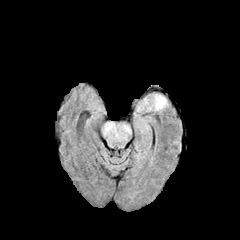
FLAIR magnetic resonance.
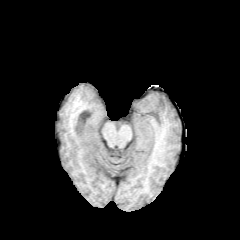
T1-weighted MRI.
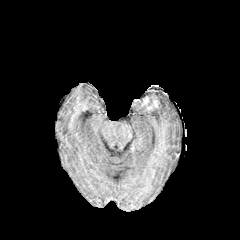
Post-contrast T1-weighted magnetic resonance.
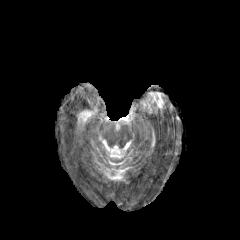
T2-weighted MRI.
Head
Segmented structures:
- edema: {"x1": 137, "y1": 94, "x2": 167, "y2": 110}